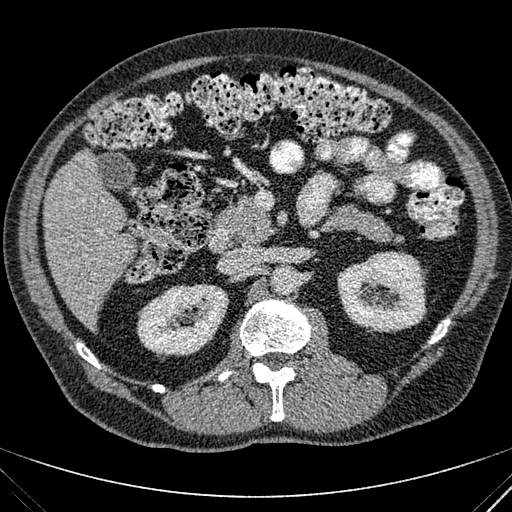 CT scan slice.

<segmentation>
  <liver>rect(43, 151, 136, 330)</liver>
  <kidney>rect(338, 252, 425, 331); rect(138, 285, 228, 354)</kidney>
</segmentation>